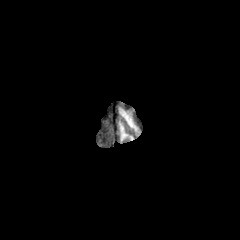
FLAIR MR.
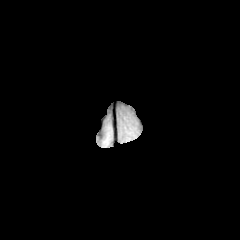
T1-weighted magnetic resonance.
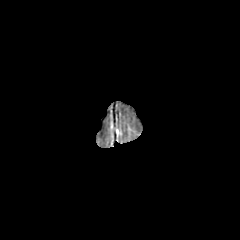
Post-contrast T1-weighted MR image.
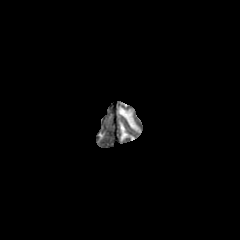
T2-weighted MR image.
Brain, 240x240
edema: rect(118, 120, 127, 140); rect(118, 106, 138, 134)